Abdomen; Computed tomography 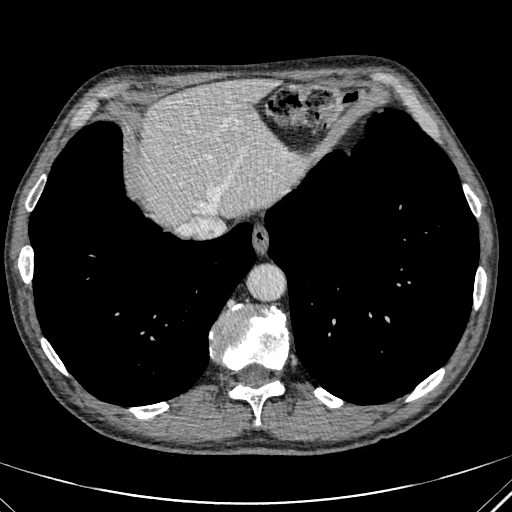

• liver: 140 79 297 225